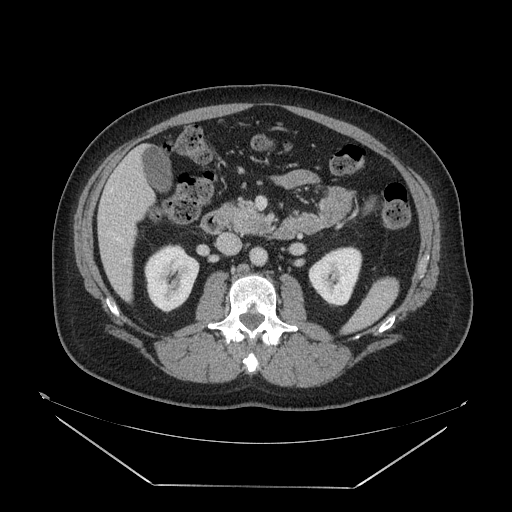

Computed tomography.
pancreas:
  - <box>224,203,265,233</box>
pancreatic_tumor:
  - <box>246,217,267,234</box>